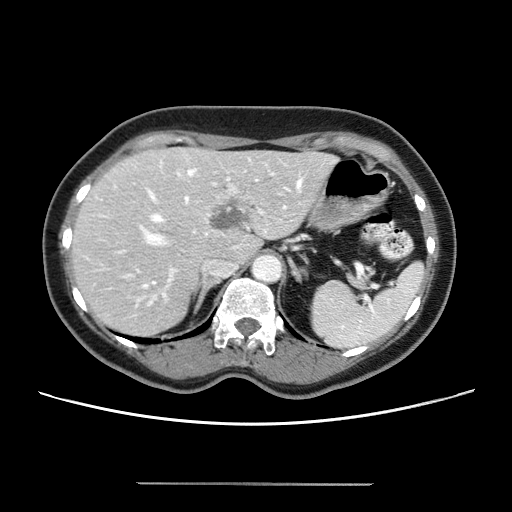
Abdomen | CT image

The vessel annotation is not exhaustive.
Liver tumor at rect(212, 209, 242, 228).
Hepatic vessel at rect(153, 216, 161, 221); rect(189, 170, 193, 174); rect(144, 285, 146, 286); rect(142, 228, 163, 244); rect(152, 282, 153, 283); rect(185, 198, 187, 200); rect(150, 193, 153, 198); rect(297, 181, 300, 186).